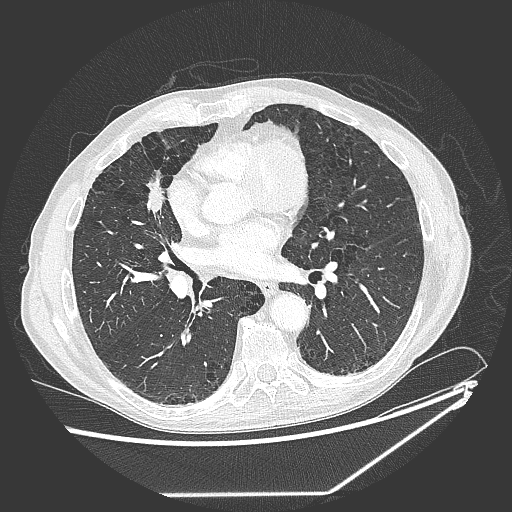

512x512, Thorax, CT image

{"lung_tumor": ["x1=141 y1=166 x2=174 y2=227"]}